CT, 512x512 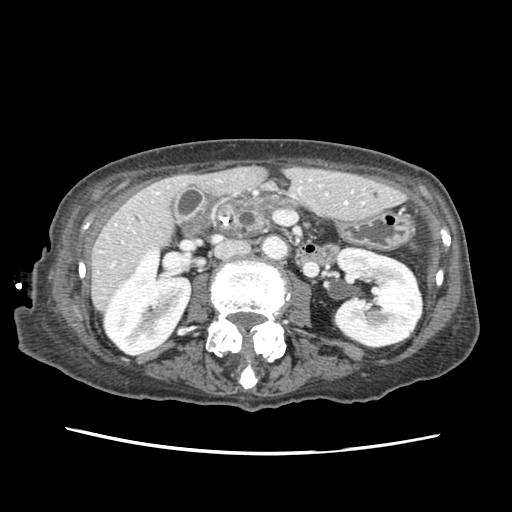
Annotated regions:
* pancreas: {"x1": 234, "y1": 196, "x2": 296, "y2": 234}